Head | 240x240
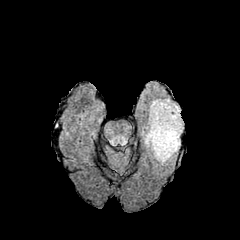
FLAIR magnetic resonance.
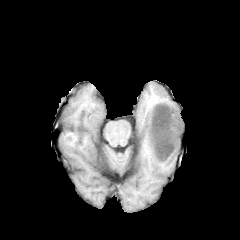
Same slice, T1-weighted MR.
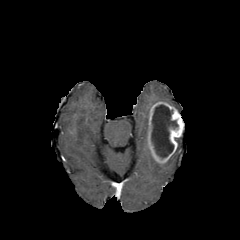
Post-contrast T1-weighted MRI of the same slice.
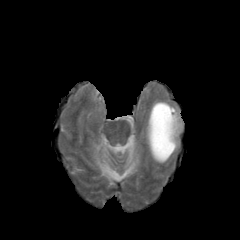
T2-weighted MRI of the same slice.
Non-enhancing tumor core — left=152, top=105, right=175, bottom=157.
Edema — left=142, top=125, right=153, bottom=159; left=147, top=98, right=179, bottom=113.
Enhancing tumor — left=146, top=101, right=184, bottom=163.